Slice 80/94 | Field of view 401x401 mm | Computed tomography

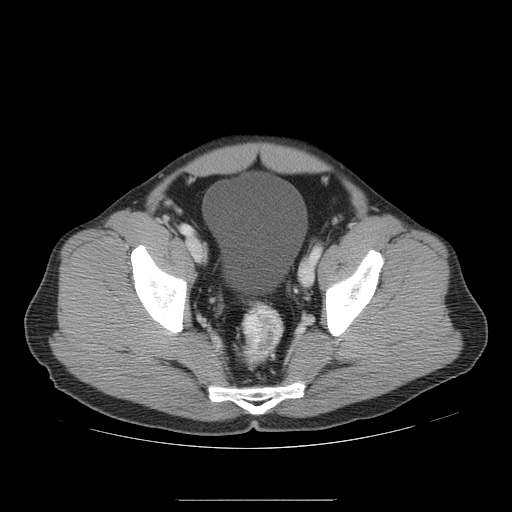
colon_tumor:
  - (243, 314, 259, 357)